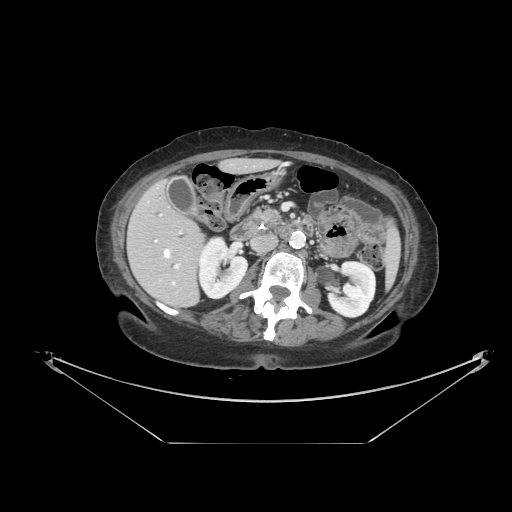

Image size 512x512. CT image.
pancreatic_tumor:
  - bbox(265, 210, 279, 224)
pancreas:
  - bbox(254, 207, 277, 220)